CT scan slice. 512x512.
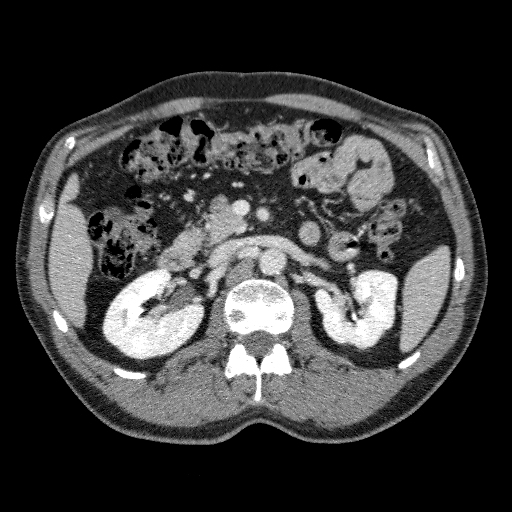 Liver: <bbox>50, 174, 91, 325</bbox>.
Kidney: <bbox>316, 271, 396, 346</bbox>, <bbox>104, 269, 202, 358</bbox>.